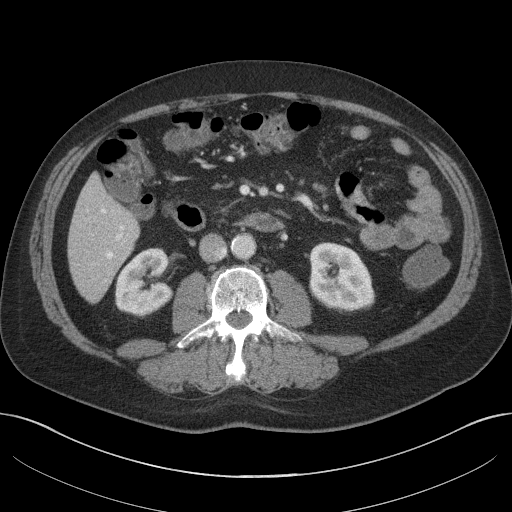
Computed tomography
{
  "kidney": [
    "bbox(311, 243, 372, 308)",
    "bbox(116, 249, 170, 313)"
  ],
  "liver": [
    "bbox(69, 176, 137, 300)"
  ]
}